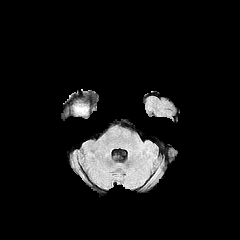
FLAIR MR image.
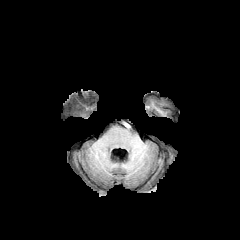
T1-weighted MRI.
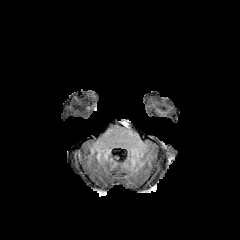
Post-contrast T1-weighted MR image.
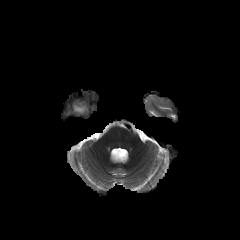
T2-weighted MR image of the same slice.
240x240 px. Head.
Edema = (74,105,86,114).